Abdomen; CT scan slice; 512x512 px 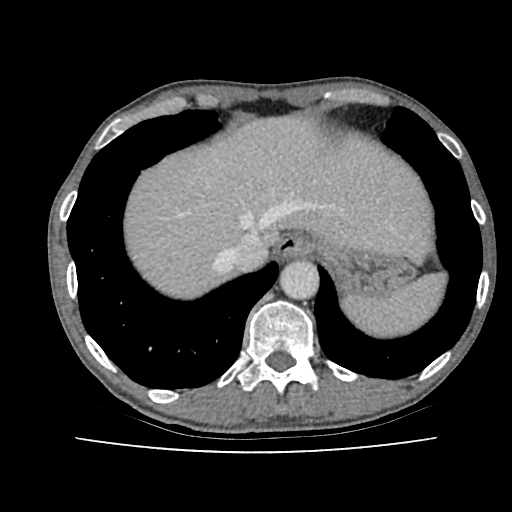 The liver lies within 126,117,433,293.